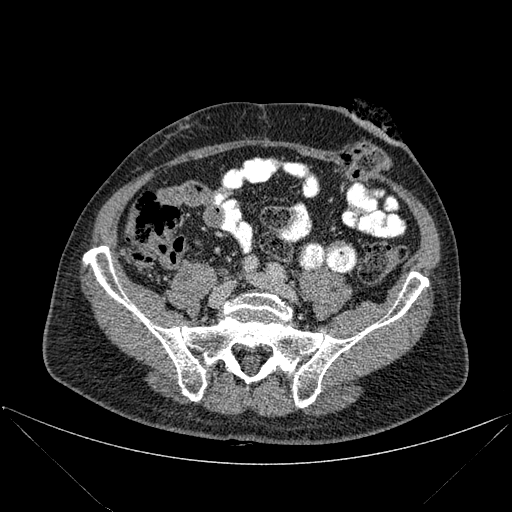
CT image

Bone = {"x1": 83, "y1": 246, "x2": 428, "y2": 407}.